Brain.
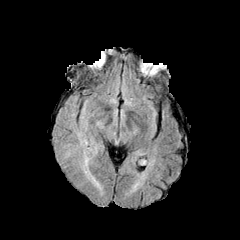
FLAIR magnetic resonance.
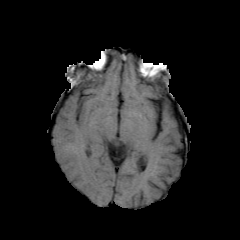
T1-weighted MR image of the same slice.
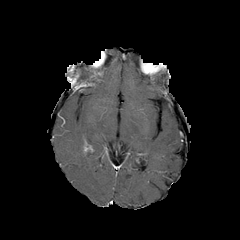
Post-contrast T1-weighted MR image.
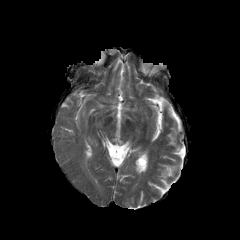
T2-weighted MR image of the same slice.
The edema is located at 78:135:102:188.